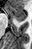
MRI, Hippocampus

Anterior hippocampus — rect(7, 7, 26, 21).